Slice 63 of 155
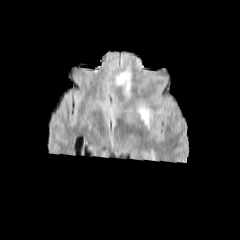
FLAIR MRI.
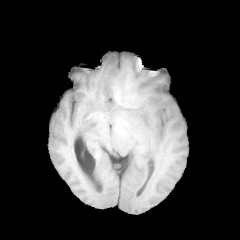
Same slice, T1-weighted MR image.
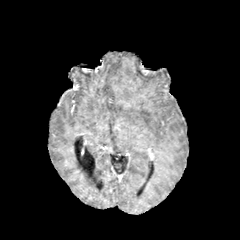
Same slice, post-contrast T1-weighted magnetic resonance.
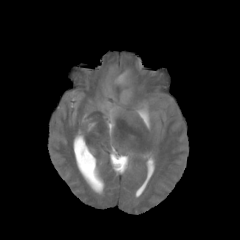
T2-weighted MR.
Edema: [138,103,148,124], [117,71,129,80].